T2-weighted MR.
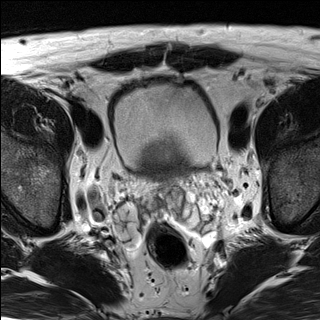
ADC magnetic resonance.
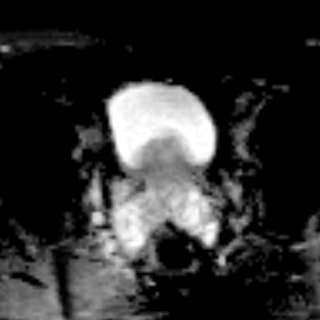
Pelvis, 320x320 px
Prostate transition zone: [x1=148, y1=145, x2=182, y2=169].